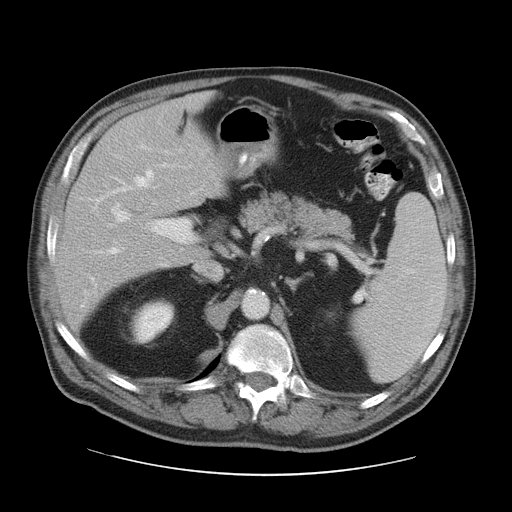

Computed tomography.
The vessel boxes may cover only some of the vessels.
Hepatic vessel at 153,219,192,239; 91,278,93,280; 114,178,129,192; 134,171,152,186; 96,199,99,205; 112,204,129,221; 110,248,117,253.